FLAIR magnetic resonance.
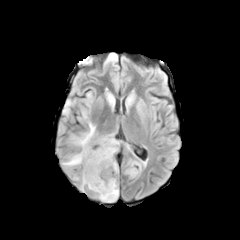
T1-weighted magnetic resonance.
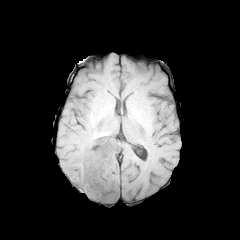
Post-contrast T1-weighted MRI.
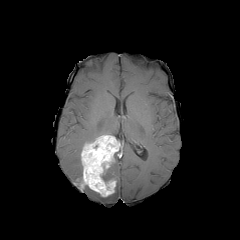
T2-weighted MRI.
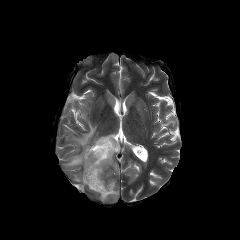
Brain
Findings:
• edema: x1=106 y1=167 x2=114 y2=177, x1=112 y1=160 x2=118 y2=173, x1=80 y1=91 x2=92 y2=108, x1=95 y1=178 x2=118 y2=201, x1=62 y1=153 x2=81 y2=167, x1=63 y1=98 x2=76 y2=116, x1=71 y1=104 x2=97 y2=146
• non-enhancing tumor core: x1=101 y1=156 x2=114 y2=183
• enhancing tumor: x1=80 y1=135 x2=119 y2=197